FLAIR MRI.
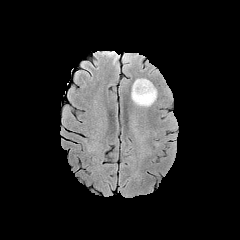
T1-weighted magnetic resonance.
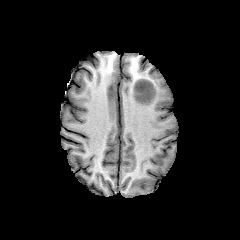
Post-contrast T1-weighted magnetic resonance.
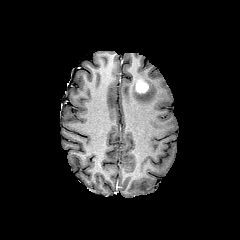
T2-weighted MR.
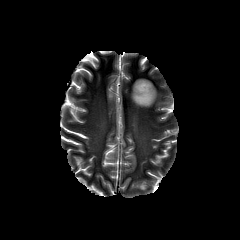
Head; 240x240 px
The enhancing tumor is bounded by [x1=136, y1=79, x2=148, y2=92]. The edema lies within [x1=131, y1=78, x2=157, y2=106].